CT.

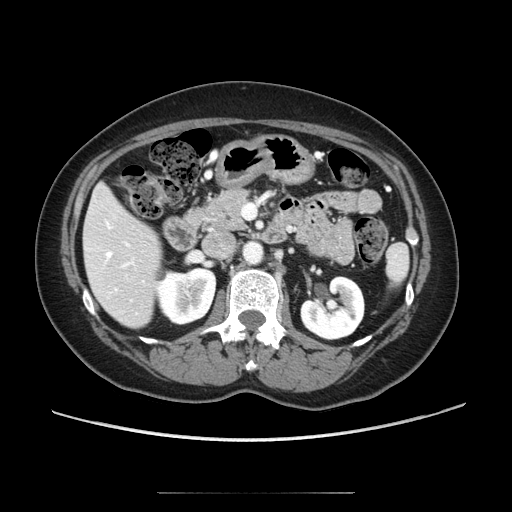
Pancreas: <bbox>185, 189, 250, 230</bbox>.